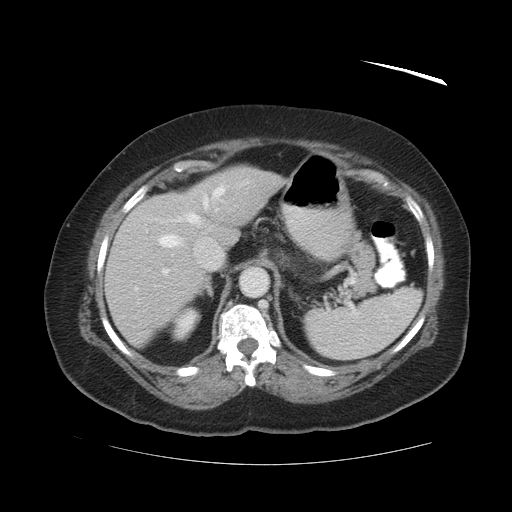 CT image; Abdomen

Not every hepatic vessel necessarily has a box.
hepatic_vessel:
  - (x1=202, y1=231, x2=205, y2=234)
  - (x1=203, y1=187, x2=224, y2=209)
  - (x1=160, y1=235, x2=182, y2=246)
  - (x1=194, y1=237, x2=223, y2=269)
  - (x1=135, y1=287, x2=137, y2=289)
  - (x1=215, y1=209, x2=217, y2=210)
  - (x1=163, y1=269, x2=168, y2=274)
  - (x1=188, y1=214, x2=199, y2=223)